Brain. Field of view 240 mm wide, 1.00 mm slice spacing.
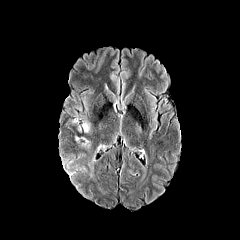
FLAIR MR image.
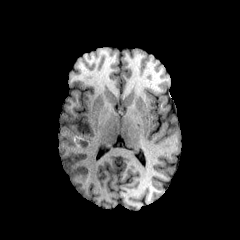
T1-weighted magnetic resonance.
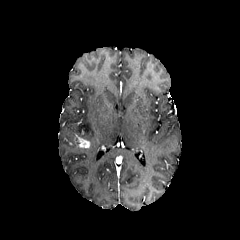
Post-contrast T1-weighted MR.
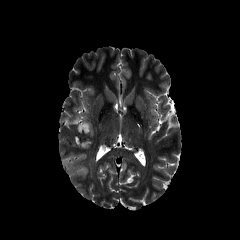
T2-weighted MR of the same slice.
edema: region(71, 111, 90, 133); region(88, 144, 102, 171) | enhancing tumor: region(75, 137, 91, 148)